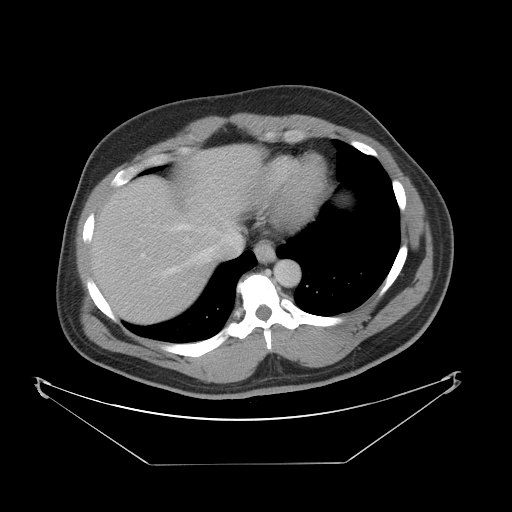
Computed tomography. 512x512 px.

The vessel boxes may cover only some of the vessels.
Hepatic vessel at (left=176, top=221, right=240, bottom=262), (left=165, top=270, right=172, bottom=273), (left=186, top=239, right=188, bottom=241), (left=156, top=273, right=160, bottom=275), (left=161, top=276, right=163, bottom=277), (left=191, top=237, right=194, bottom=239).